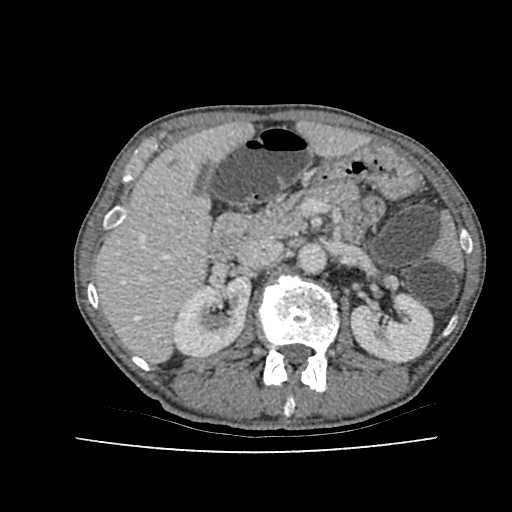

512x512; CT scan slice
<segmentation>
  <liver>[x1=301, y1=124, x2=363, y2=152], [x1=97, y1=124, x2=251, y2=359]</liver>
  <liver_lesion>[x1=169, y1=160, x2=178, y2=167]</liver_lesion>
  <kidney>[x1=173, y1=277, x2=249, y2=355], [x1=352, y1=295, x2=432, y2=361]</kidney>
</segmentation>